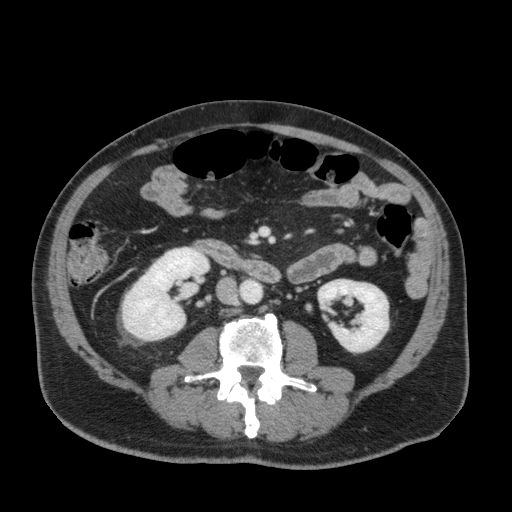 CT
2 kidney regions are bounded by left=318, top=279, right=388, bottom=351; left=123, top=247, right=208, bottom=339.